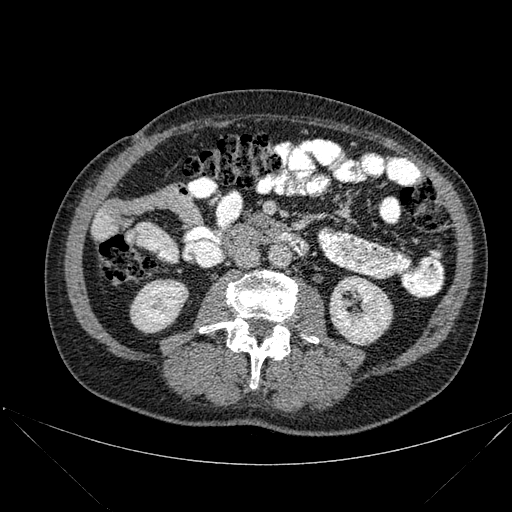

CT slice | Abdomen
2 bone regions are bounded by x1=199, y1=270, x2=297, y2=388; x1=304, y1=337, x2=318, y2=343. 2 kidney regions are bounded by x1=131, y1=280, x2=187, y2=332; x1=330, y1=277, x2=391, y2=344.